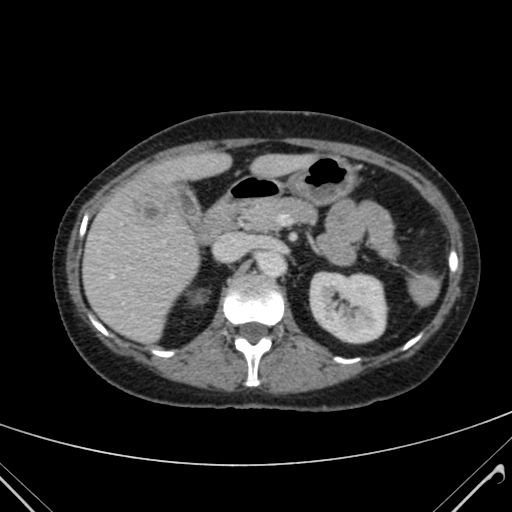

Image size 512x512; CT slice
liver: left=81, top=152, right=228, bottom=342; left=251, top=155, right=310, bottom=176 | kidney: left=311, top=274, right=384, bottom=341 | hepatic lesion: left=123, top=181, right=175, bottom=228